Slice 96 of 155. 240x240. Brain.
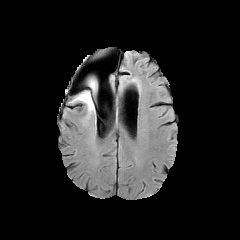
FLAIR magnetic resonance.
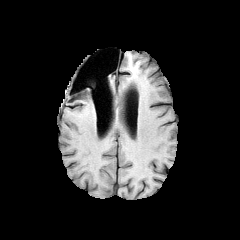
T1-weighted MR image of the same slice.
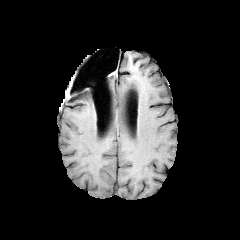
Same slice, post-contrast T1-weighted MR image.
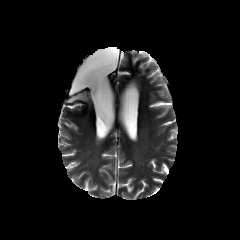
Same slice, T2-weighted MR image.
Edema: 70:78:97:117.
Non-enhancing tumor core: 88:78:94:90.